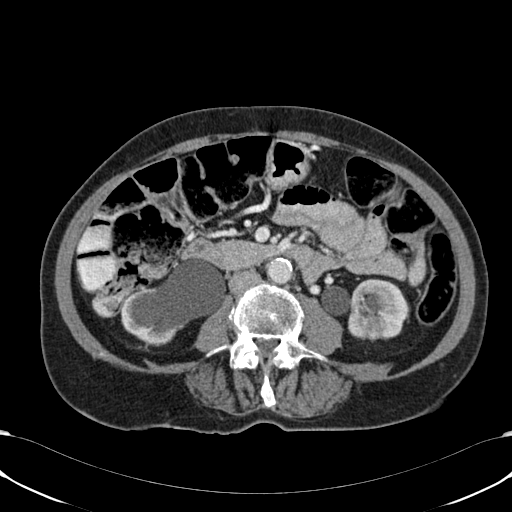
CT. Abdomen. <segmentation>
  <kidney>349 280 407 338, 121 291 226 344</kidney>
</segmentation>